Slice 107 of 149 | Computed tomography
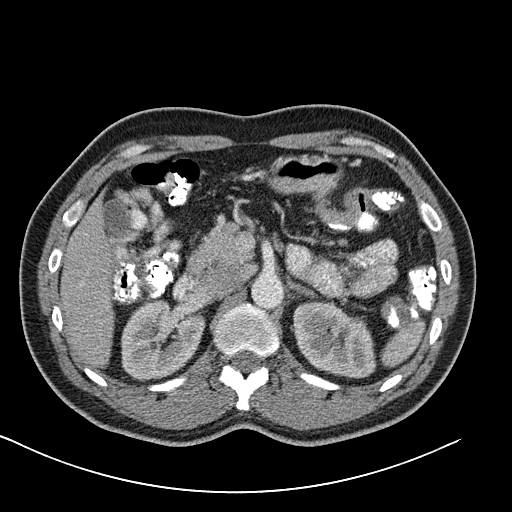

The colon tumor is at x1=315, y1=192, x2=359, y2=223.